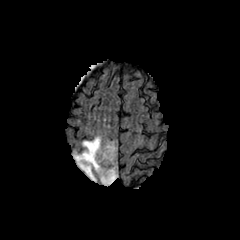
FLAIR MR.
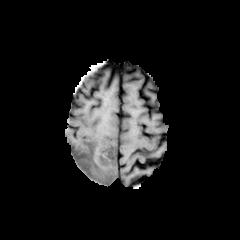
T1-weighted MR.
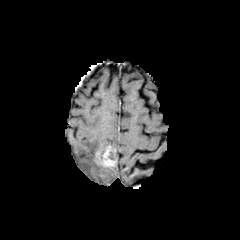
Same slice, post-contrast T1-weighted MRI.
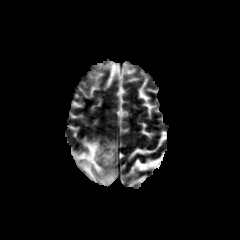
T2-weighted magnetic resonance.
Brain
<segmentation>
  <edema>left=73, top=136, right=117, bottom=185</edema>
  <enhancing_tumor>left=95, top=144, right=116, bottom=179</enhancing_tumor>
</segmentation>